Slice index 53 | Head | Field of view 240 mm wide, 1.00 mm slice spacing
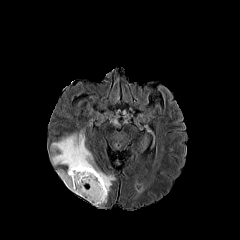
FLAIR magnetic resonance.
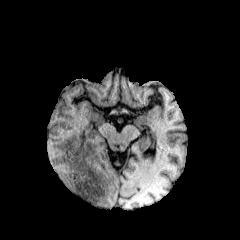
T1-weighted MRI of the same slice.
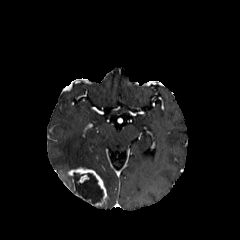
Post-contrast T1-weighted magnetic resonance.
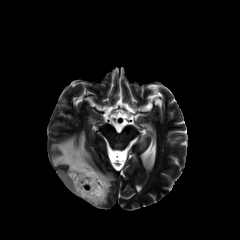
T2-weighted MR.
The non-enhancing tumor core lies within 69,173,104,206. 2 enhancing tumor regions are bounded by 77,174,89,182; 60,167,107,206. The edema appears at 50,133,115,193.